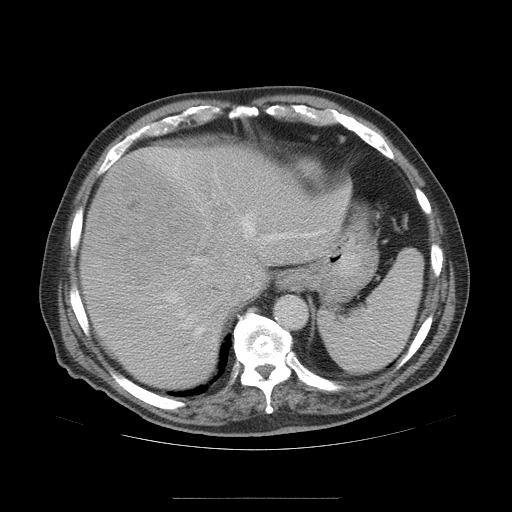
CT image
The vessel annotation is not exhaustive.
liver_tumor:
  - {"x1": 84, "y1": 159, "x2": 202, "y2": 285}
hepatic_vessel:
  - {"x1": 167, "y1": 293, "x2": 180, "y2": 302}
  - {"x1": 199, "y1": 208, "x2": 202, "y2": 212}
  - {"x1": 337, "y1": 200, "x2": 346, "y2": 207}
  - {"x1": 180, "y1": 310, "x2": 185, "y2": 315}
  - {"x1": 195, "y1": 327, "x2": 203, "y2": 337}
  - {"x1": 259, "y1": 198, "x2": 261, "y2": 200}
  - {"x1": 193, "y1": 348, "x2": 195, "y2": 349}
  - {"x1": 261, "y1": 229, "x2": 325, "y2": 248}
  - {"x1": 191, "y1": 257, "x2": 207, "y2": 262}
  - {"x1": 214, "y1": 174, "x2": 217, "y2": 182}
  - {"x1": 241, "y1": 213, "x2": 254, "y2": 238}
  - {"x1": 212, "y1": 194, "x2": 214, "y2": 196}
  - {"x1": 179, "y1": 314, "x2": 196, "y2": 328}